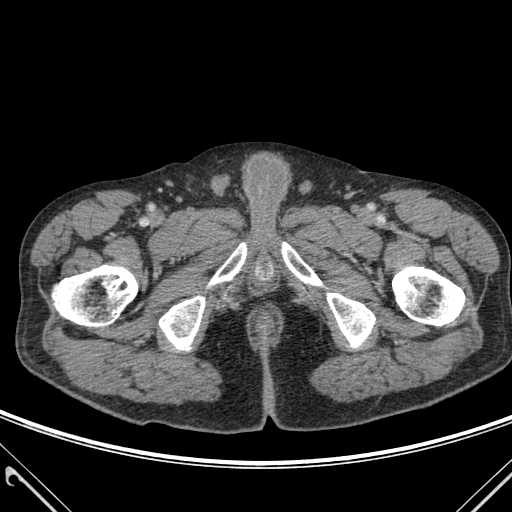 CT

6 bone regions appear at {"x1": 209, "y1": 243, "x2": 246, "y2": 285}, {"x1": 159, "y1": 296, "x2": 204, "y2": 349}, {"x1": 327, "y1": 293, "x2": 375, "y2": 347}, {"x1": 392, "y1": 266, "x2": 464, "y2": 325}, {"x1": 52, "y1": 265, "x2": 137, "y2": 326}, {"x1": 282, "y1": 242, "x2": 321, "y2": 285}.